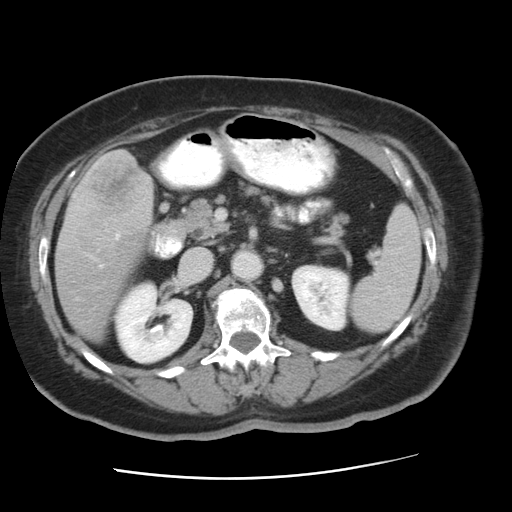

CT
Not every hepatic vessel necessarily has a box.
liver_tumor:
  - [87,157,140,212]
hepatic_vessel:
  - [86,254,95,258]
  - [115,233,118,238]
  - [99,263,102,266]